CT scan slice. Liver. Slice index 67. 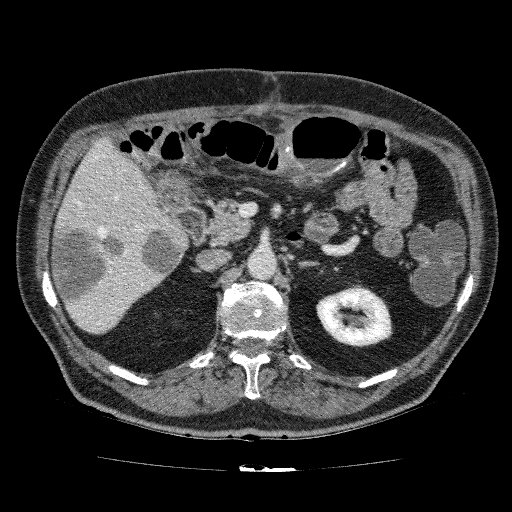
liver:
  - [x1=55, y1=136, x2=188, y2=334]
kidney:
  - [x1=317, y1=287, x2=390, y2=345]
liver_lesion:
  - [x1=138, y1=227, x2=184, y2=278]
  - [x1=51, y1=223, x2=127, y2=306]